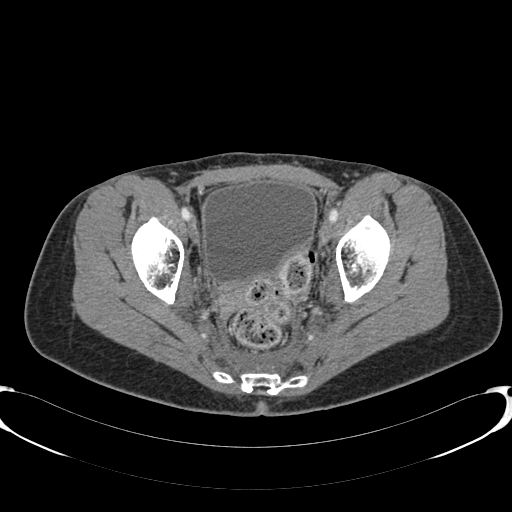
Pelvis. CT image.

Urinary bladder — 205:183:314:281.